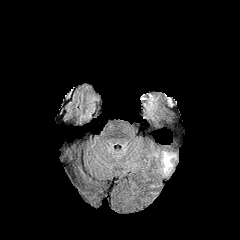
FLAIR magnetic resonance.
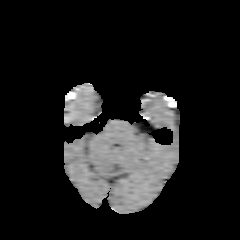
T1-weighted MRI.
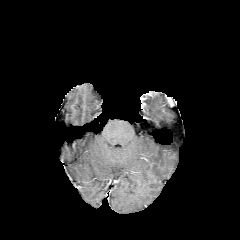
Same slice, post-contrast T1-weighted MR.
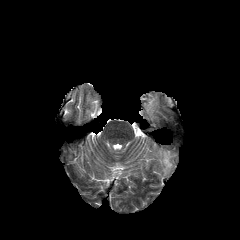
Same slice, T2-weighted magnetic resonance.
Image size 240x240 | Brain
edema:
  - [144, 94, 158, 121]
  - [151, 149, 178, 176]